CT image | Image size 512x512
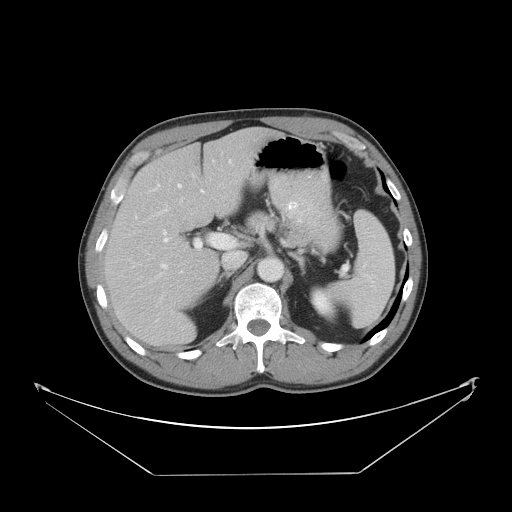
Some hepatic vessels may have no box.
13 hepatic vessel regions are located at rect(150, 280, 152, 282); rect(177, 184, 181, 187); rect(179, 198, 182, 204); rect(157, 273, 162, 276); rect(180, 271, 182, 273); rect(228, 160, 231, 163); rect(200, 189, 204, 192); rect(163, 230, 168, 242); rect(161, 264, 167, 268); rect(148, 184, 159, 192); rect(186, 244, 187, 246); rect(212, 160, 214, 162); rect(156, 204, 168, 215).